512x512 | CT slice 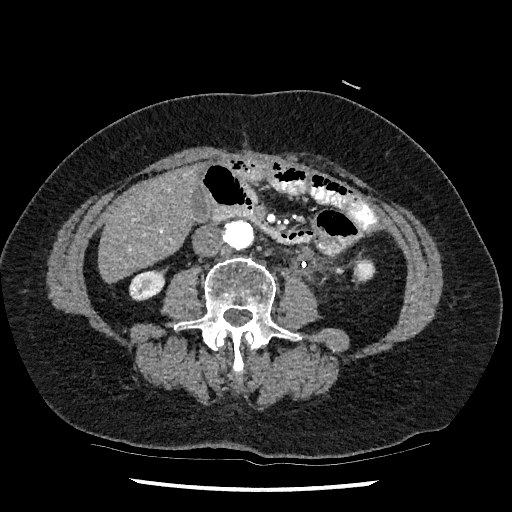 <segmentation>
  <liver><bbox>99, 165, 200, 283</bbox></liver>
  <kidney><bbox>355, 261, 373, 279</bbox>, <bbox>130, 271, 163, 299</bbox></kidney>
</segmentation>